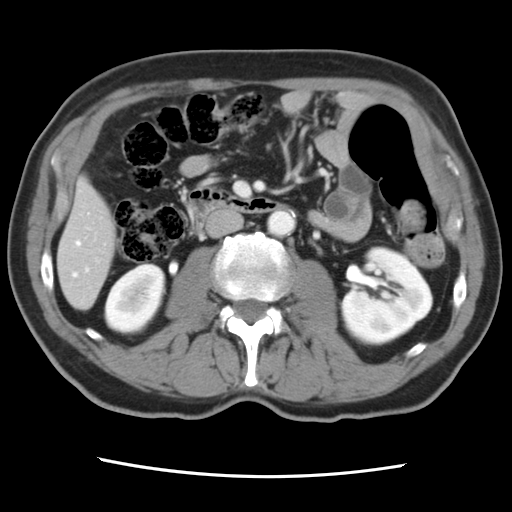

Abdomen; CT scan slice

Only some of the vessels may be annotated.
Hepatic vessel — box(77, 241, 80, 244); box(73, 273, 77, 276); box(86, 268, 88, 270).